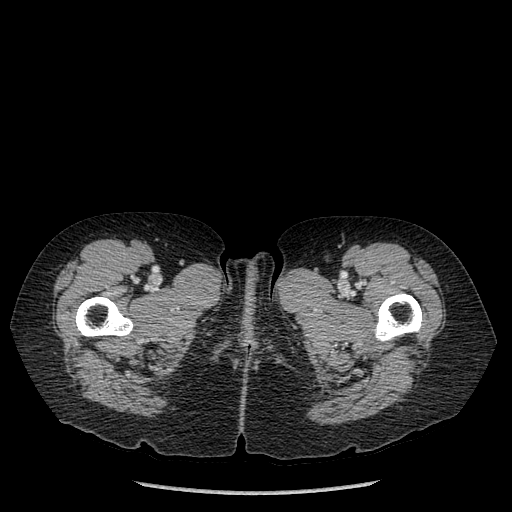 512x512 px; Computed tomography
2 bone regions appear at left=373, top=293, right=422, bottom=341; left=73, top=297, right=133, bottom=336.